512x512; Pelvis; Slice index 74; CT scan slice
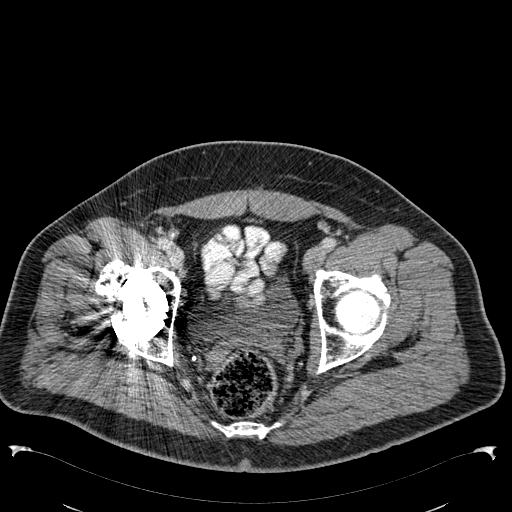
2 urinary bladder regions appear at 191 269 301 338, 253 215 259 226.